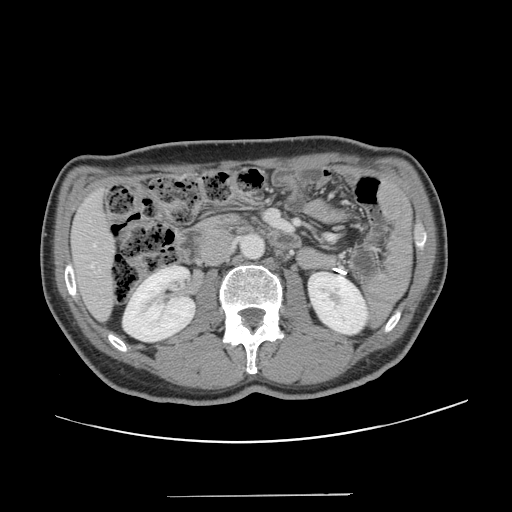
CT; Liver
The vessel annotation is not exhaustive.
2 hepatic vessel regions appear at {"x1": 93, "y1": 244, "x2": 96, "y2": 246}, {"x1": 91, "y1": 263, "x2": 93, "y2": 267}.